FLAIR magnetic resonance.
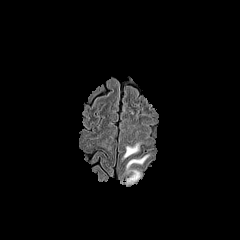
T1-weighted MR.
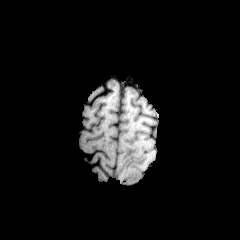
Post-contrast T1-weighted MRI.
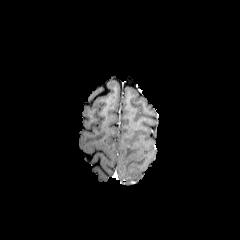
T2-weighted magnetic resonance.
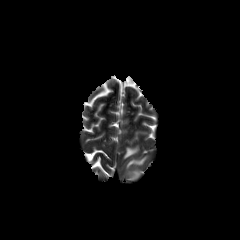
Brain
<segmentation>
  <edema>[122, 143, 139, 158], [120, 155, 147, 186]</edema>
</segmentation>